Pelvis; CT scan slice

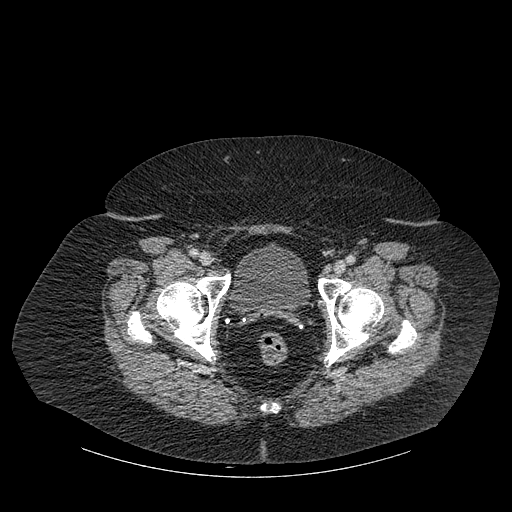
Urinary bladder at region(231, 243, 310, 322).
Bone at region(389, 320, 416, 352); region(156, 274, 230, 361); region(127, 312, 151, 342); region(318, 278, 383, 366); region(261, 403, 278, 412).